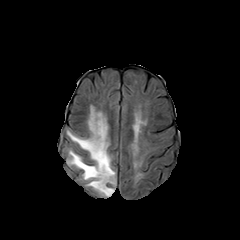
FLAIR MR.
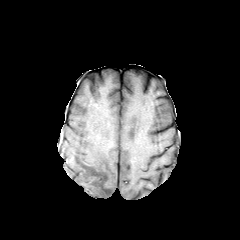
T1-weighted MR of the same slice.
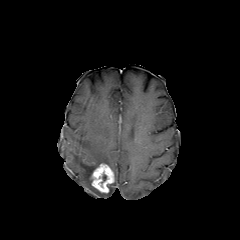
Same slice, post-contrast T1-weighted magnetic resonance.
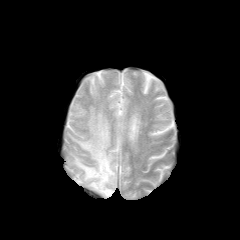
Same slice, T2-weighted magnetic resonance.
Head
Edema: 67,107,116,197.
Enhancing tumor: 90,163,114,193.